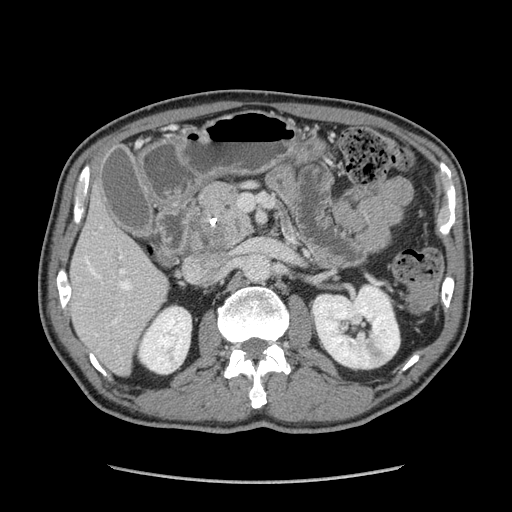
CT image

Pancreatic tumor = l=197, t=214, r=221, b=244.
Pancreas = l=179, t=181, r=254, b=252.